Image size 240x240; Brain; Field of view 240x240 mm
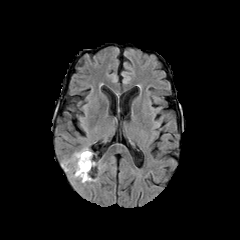
FLAIR MR.
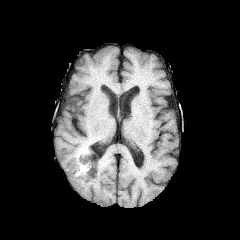
T1-weighted magnetic resonance.
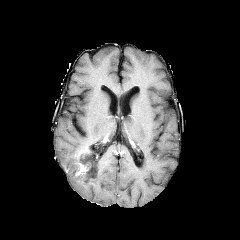
Post-contrast T1-weighted MR.
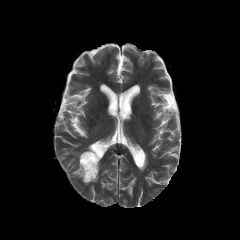
T2-weighted magnetic resonance.
Edema: x1=62 y1=152 x2=95 y2=184.
Enhancing tumor: x1=75 y1=162 x2=88 y2=175.
Non-enhancing tumor core: x1=78 y1=150 x2=97 y2=178.